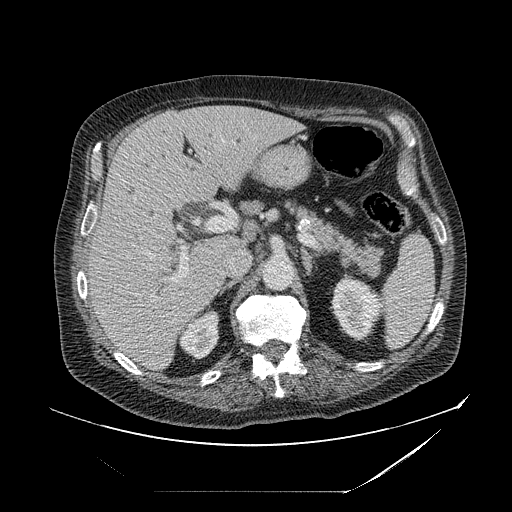 Abdomen, CT image

pancreas: l=283, t=197, r=385, b=279